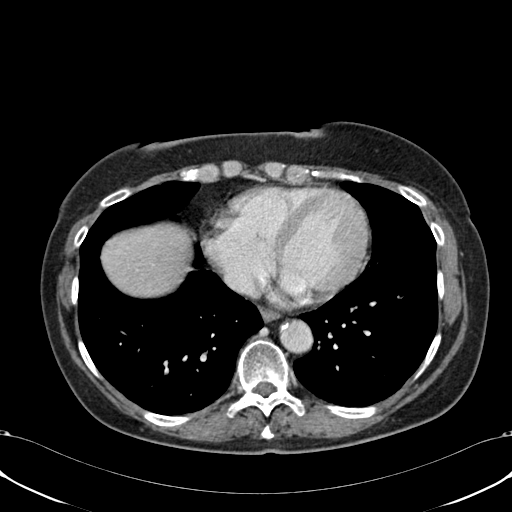

CT scan slice | Image size 512x512 | Abdomen
Liver at (left=103, top=227, right=185, bottom=294).